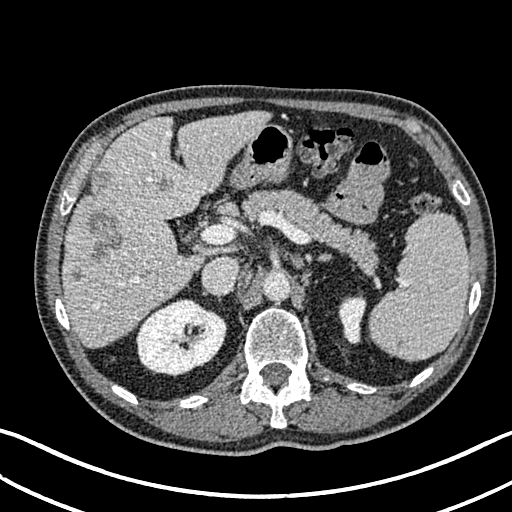
CT scan slice
Kidney at [137, 300, 225, 374], [340, 298, 364, 342].
Liver at [63, 110, 269, 346].
Hepatic lesion at [72, 271, 81, 281], [90, 172, 108, 197], [86, 209, 122, 259], [158, 179, 168, 191].